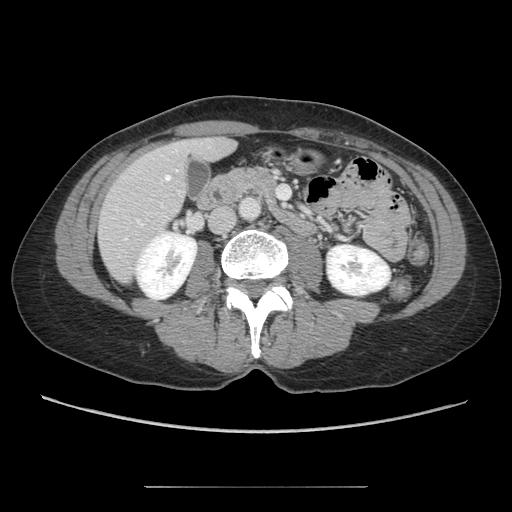

CT slice. The pancreas is located at <bbox>222, 167, 277, 203</bbox>.